Slice 508/671, Image size 512x512, Image width 370 mm, Computed tomography 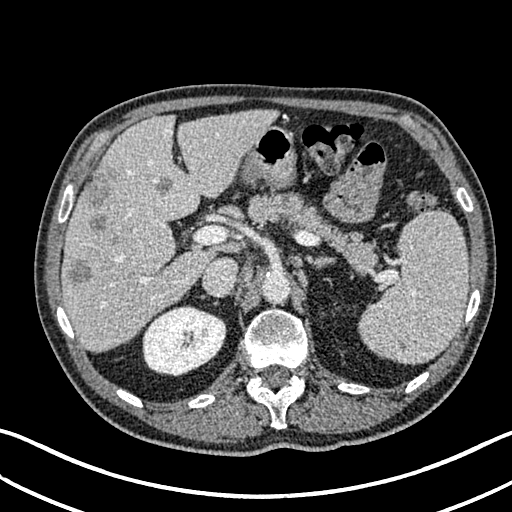 4 hepatic lesion regions are bounded by rect(70, 261, 92, 284); rect(85, 173, 117, 205); rect(89, 214, 107, 229); rect(155, 178, 171, 195). The kidney appears at rect(143, 307, 225, 374). The liver lies within rect(62, 110, 276, 350).